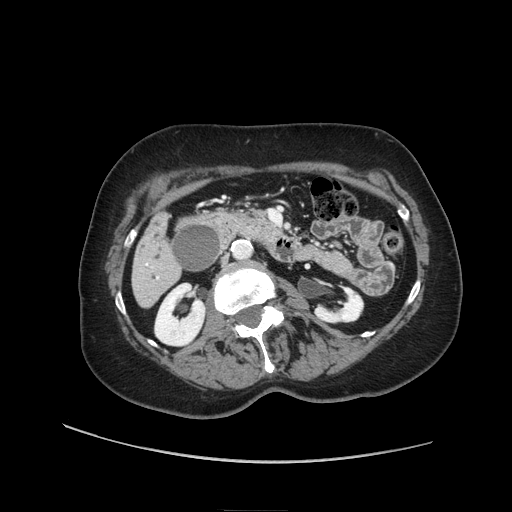
CT scan slice. Image size 512x512. Abdomen.
Segmented structures:
• pancreatic tumor: box(256, 223, 279, 243)
• pancreas: box(230, 213, 270, 238)